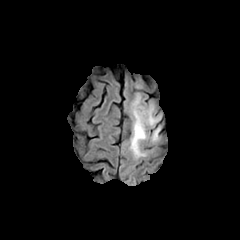
FLAIR MR image.
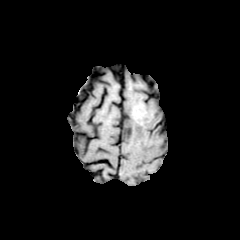
Same slice, T1-weighted MRI.
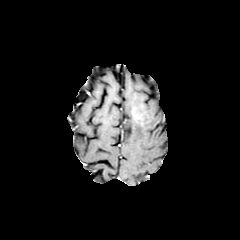
Post-contrast T1-weighted magnetic resonance.
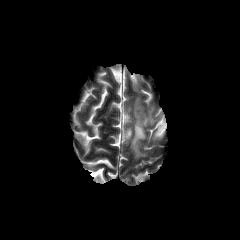
T2-weighted MR image.
Brain.
Findings:
• edema: (129,96,160,158)
• non-enhancing tumor core: (133,115,151,125)